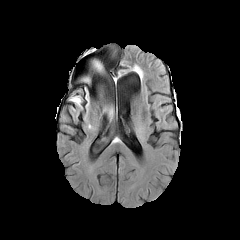
FLAIR MRI.
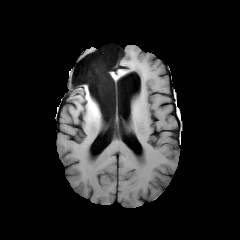
Same slice, T1-weighted MRI.
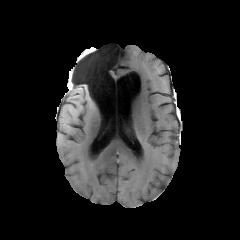
Post-contrast T1-weighted MR image.
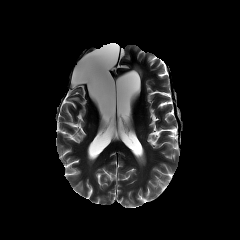
T2-weighted MR image.
Brain | 240x240 px
The edema is located at {"x1": 70, "y1": 95, "x2": 81, "y2": 104}.